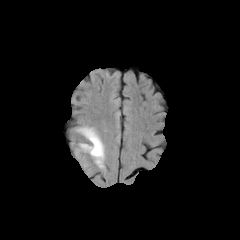
FLAIR MRI.
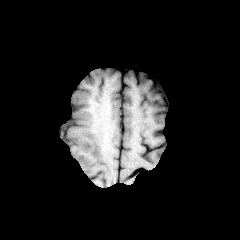
T1-weighted MR.
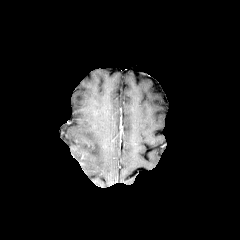
Post-contrast T1-weighted magnetic resonance of the same slice.
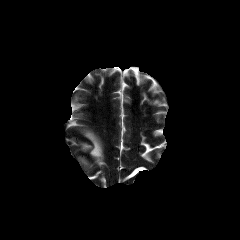
T2-weighted MR image.
Brain
The edema is bounded by box(81, 128, 103, 166).